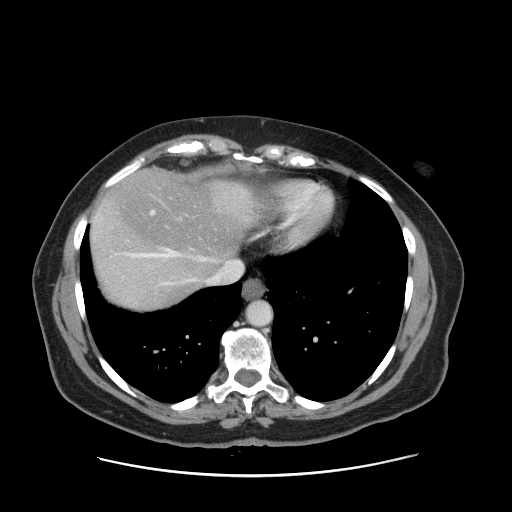
CT | Abdomen | 512x512 px
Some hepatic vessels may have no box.
Hepatic vessel at 151,210,154,214; 165,282,172,284.